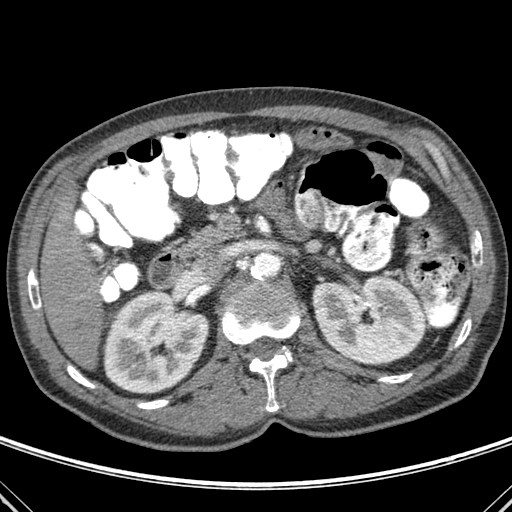

CT image
2 kidney regions are located at (105, 292, 207, 392), (313, 277, 424, 363). 9 bone regions are bounded by (27, 269, 40, 309), (137, 400, 168, 409), (472, 231, 482, 256), (67, 365, 94, 388), (455, 319, 471, 346), (257, 216, 268, 232), (249, 346, 292, 411), (222, 270, 299, 344), (378, 373, 411, 383). The liver lies within (40, 191, 104, 367).